Head, Slice 78 of 155
FLAIR magnetic resonance.
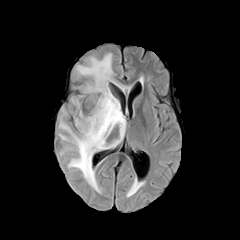
T1-weighted magnetic resonance.
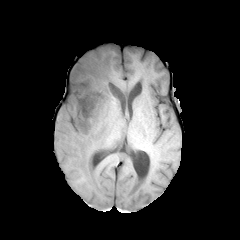
Post-contrast T1-weighted MR image.
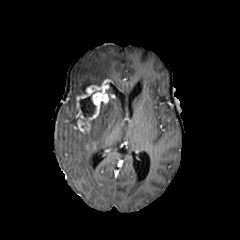
T2-weighted magnetic resonance.
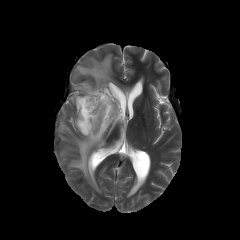
non-enhancing_tumor_core:
  - x1=83, y1=78, x2=109, y2=93
  - x1=90, y1=102, x2=106, y2=131
  - x1=79, y1=96, x2=95, y2=117
enhancing_tumor:
  - x1=76, y1=79, x2=114, y2=133
edema:
  - x1=76, y1=53, x2=118, y2=85
  - x1=59, y1=98, x2=126, y2=190